Slice 26/49, Field of view 363 mm wide, 5.00 mm slice spacing, CT slice, Abdomen
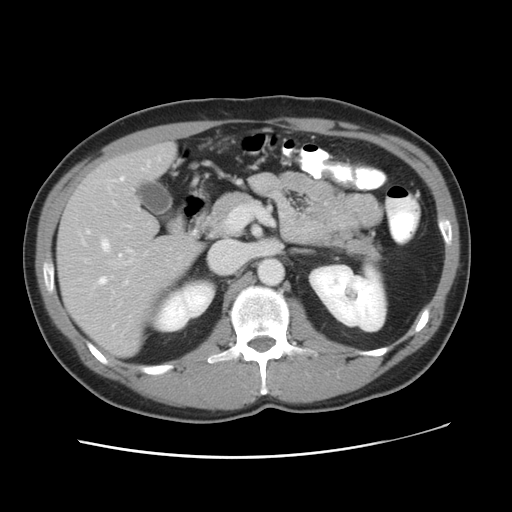

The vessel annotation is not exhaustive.
Hepatic vessel — 119:248:132:263, 110:180:114:180, 81:238:84:243, 123:279:128:284, 95:276:111:285, 145:252:146:253, 100:237:110:253, 147:161:149:163, 118:177:123:180, 142:168:146:170.